240x240. Image width 240 mm. Slice 60/155.
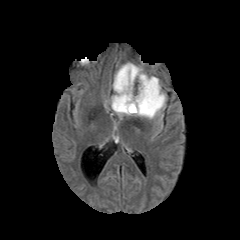
FLAIR magnetic resonance.
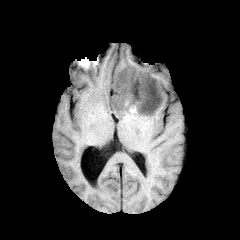
T1-weighted magnetic resonance.
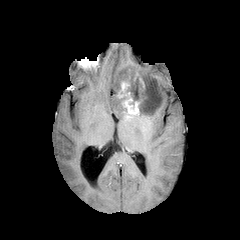
Same slice, post-contrast T1-weighted MRI.
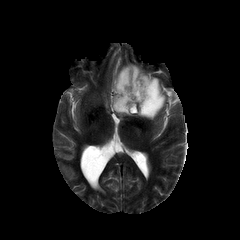
T2-weighted MR.
Edema: 109, 62, 167, 119.
Non-enhancing tumor core: 144, 83, 159, 109; 117, 96, 126, 112; 130, 72, 144, 101.
Enhancing tumor: 117, 81, 139, 114.